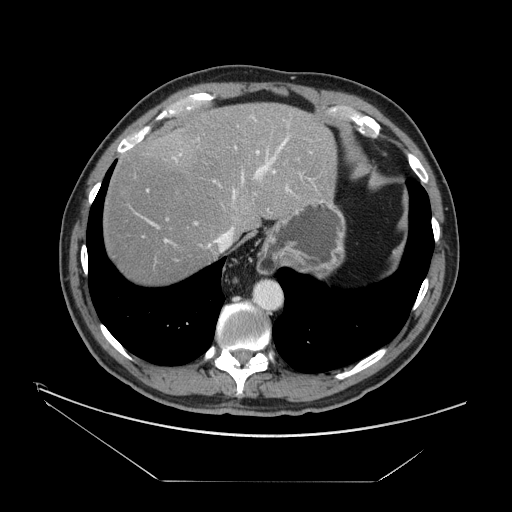 CT image, Liver

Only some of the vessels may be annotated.
Annotated regions:
* hepatic vessel: rect(242, 174, 243, 178); rect(278, 138, 287, 151); rect(272, 170, 275, 173); rect(286, 188, 289, 191); rect(256, 156, 274, 177); rect(257, 151, 258, 153); rect(233, 193, 235, 198)